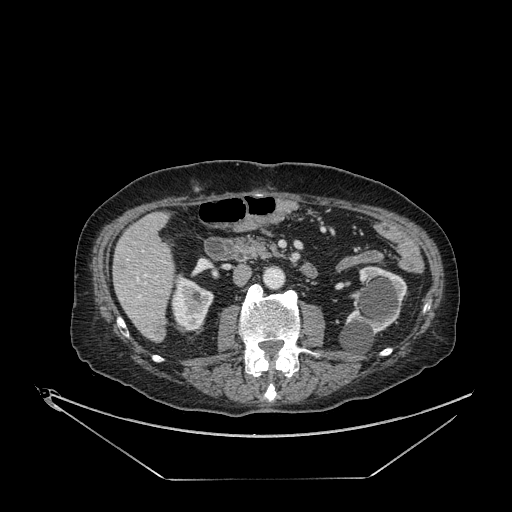
CT image
<segmentation>
  <focal_liver_lesion>(x1=154, y1=320, x2=163, y2=335), (x1=117, y1=262, x2=126, y2=270)</focal_liver_lesion>
  <liver>(x1=113, y1=213, x2=174, y2=341)</liver>
  <kidney>(x1=346, y1=306, x2=399, y2=333), (x1=172, y1=276, x2=212, y2=329), (x1=359, y1=266, x2=406, y2=305)</kidney>
</segmentation>